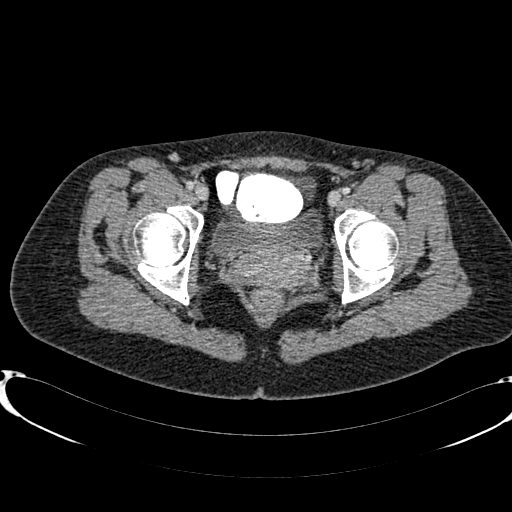 Lower abdomen. Computed tomography. 512x512 px. The urinary bladder lies within rect(213, 208, 320, 253).